FLAIR MRI.
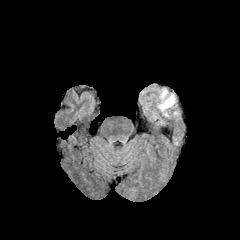
T1-weighted MR.
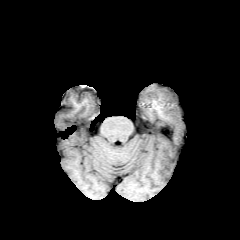
Post-contrast T1-weighted magnetic resonance.
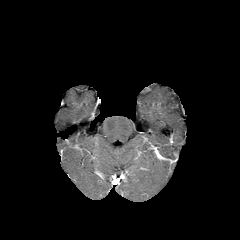
T2-weighted MR.
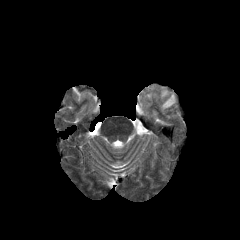
240x240 px
<segmentation>
  <edema>{"x1": 140, "y1": 85, "x2": 180, "y2": 124}</edema>
</segmentation>